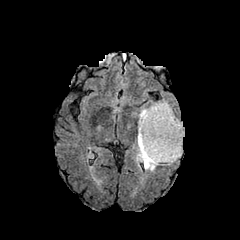
FLAIR magnetic resonance.
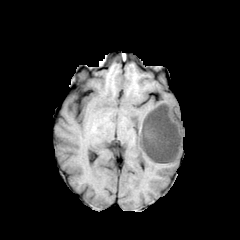
T1-weighted magnetic resonance of the same slice.
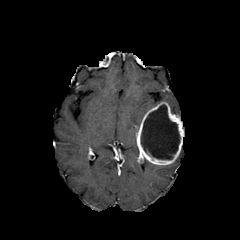
Post-contrast T1-weighted MR of the same slice.
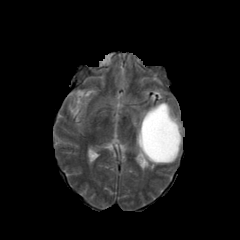
T2-weighted magnetic resonance of the same slice.
• enhancing tumor: left=136, top=102, right=184, bottom=165
• edema: left=132, top=103, right=156, bottom=125; left=143, top=160, right=159, bottom=171
• non-enhancing tumor core: left=141, top=105, right=179, bottom=159